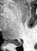
MRI slice, 37x51 px, Hippocampus
* posterior hippocampus: x1=12 y1=41 x2=21 y2=46